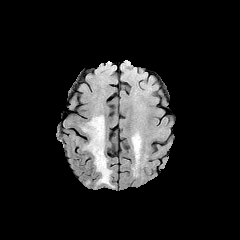
FLAIR MR.
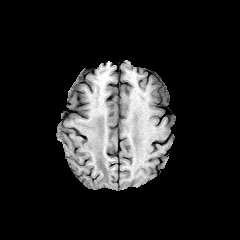
T1-weighted MRI of the same slice.
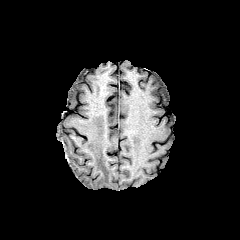
Same slice, post-contrast T1-weighted MR image.
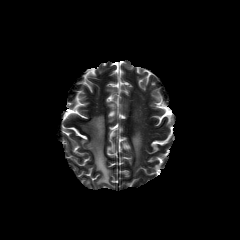
T2-weighted MR image of the same slice.
edema:
  - (x1=84, y1=115, x2=114, y2=187)